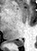

Hippocampus | Image size 37x51 | MR

Segmented structures:
* posterior hippocampus: box(12, 40, 23, 46)